CT image, Abdomen, Field of view 339 mm wide, 0.80 mm slice spacing 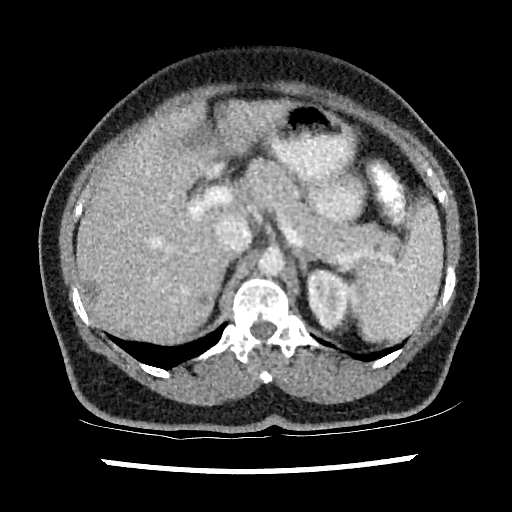

3 liver lesion regions are bounded by l=184, t=124, r=211, b=146; l=200, t=296, r=210, b=304; l=84, t=281, r=100, b=300. The liver appears at l=77, t=100, r=292, b=340. The kidney is located at l=309, t=271, r=360, b=327.